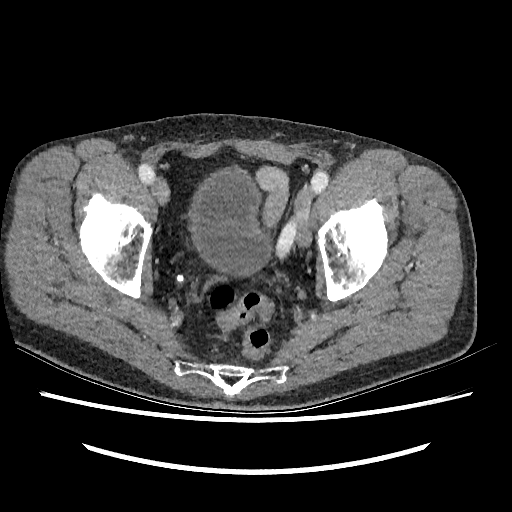 CT. 512x512.

Annotated regions:
• urinary bladder: <bbox>193, 171, 269, 275</bbox>